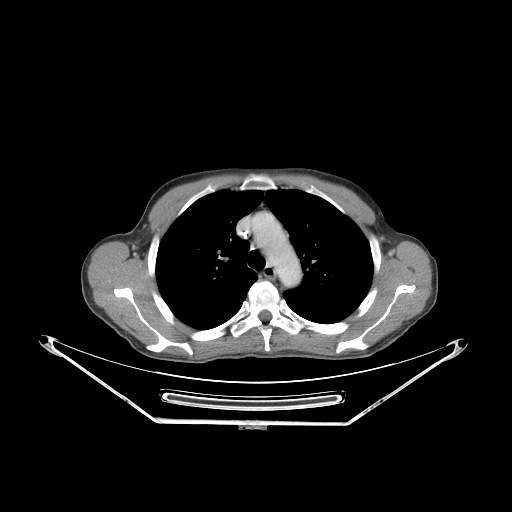

CT, Thorax

lung: box=[155, 189, 373, 329] | bone: box=[336, 285, 414, 352]; box=[358, 290, 376, 315]; box=[192, 282, 348, 350]; box=[148, 245, 156, 274]; box=[153, 293, 173, 323]; box=[253, 177, 265, 188]; box=[373, 238, 380, 261]; box=[114, 288, 192, 354]; box=[181, 198, 193, 212]